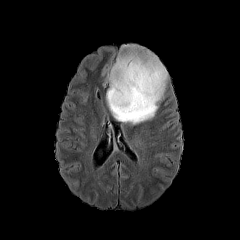
FLAIR MR.
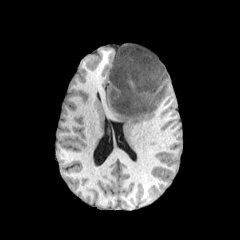
T1-weighted MR image.
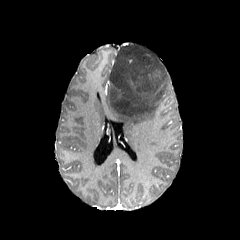
Same slice, post-contrast T1-weighted MR.
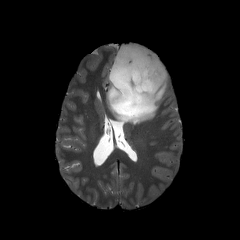
T2-weighted MR of the same slice.
Brain; 240x240 px
The edema lies within left=105, top=58, right=167, bottom=125.